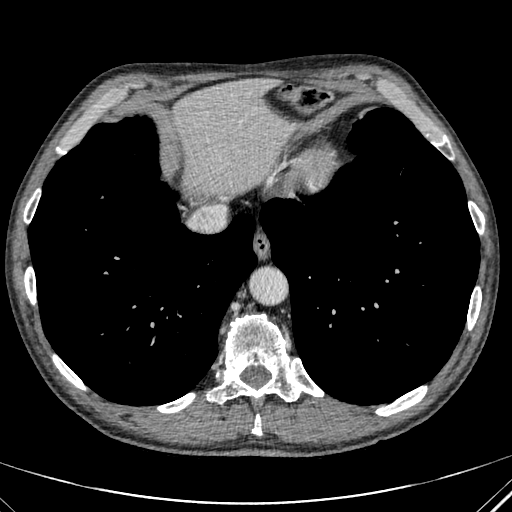
CT
<segmentation>
  <liver>[173, 79, 293, 193]</liver>
</segmentation>